Abdomen; Computed tomography

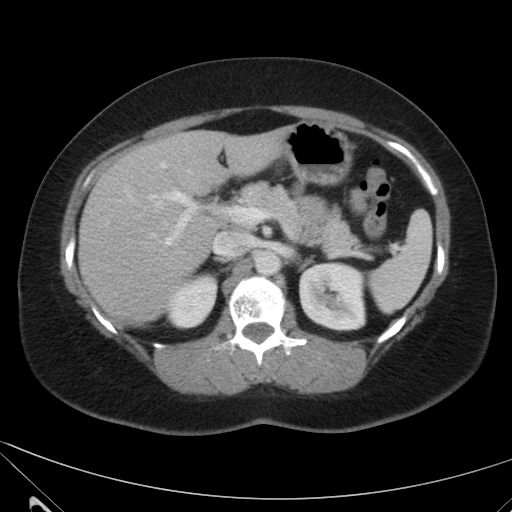 Kidney: (169, 278, 214, 326), (300, 264, 363, 328).
Liver: (79, 129, 281, 320).